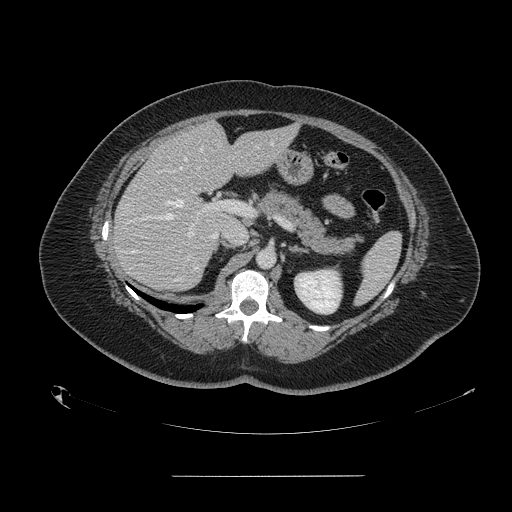
CT image, 512x512
{
  "spleen": [
    "box(355, 232, 401, 305)"
  ]
}